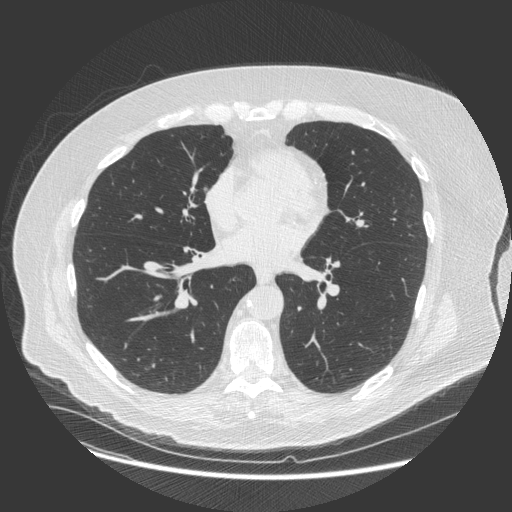

Chest; CT image
Lung tumor: bounding box (109,267,120,277).